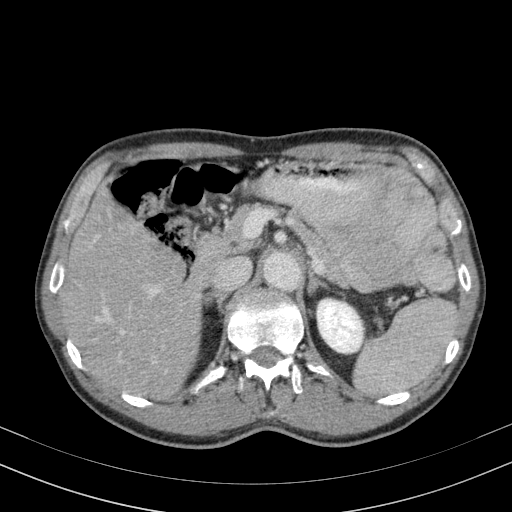 Computed tomography, Abdomen
The kidney appears at [317, 300, 362, 352]. The liver lies within [63, 176, 216, 401].